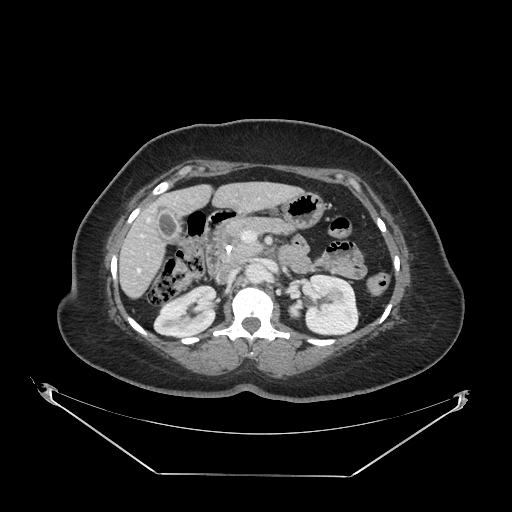

CT scan slice. 512x512. Findings:
* pancreas: box=[216, 217, 293, 279]
* pancreatic tumor: box=[225, 230, 240, 245]